CT.

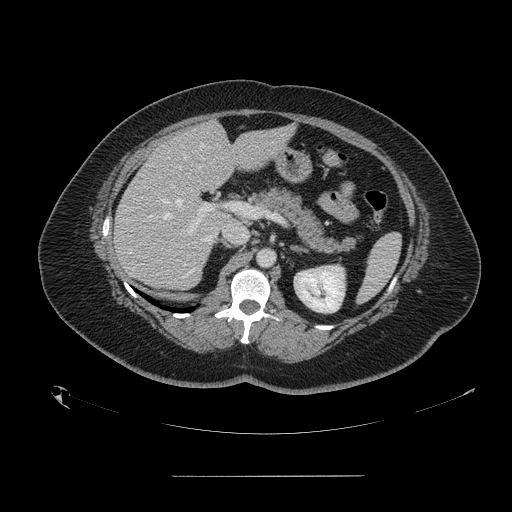
<segmentation>
  <spleen>(358, 234, 401, 302)</spleen>
</segmentation>